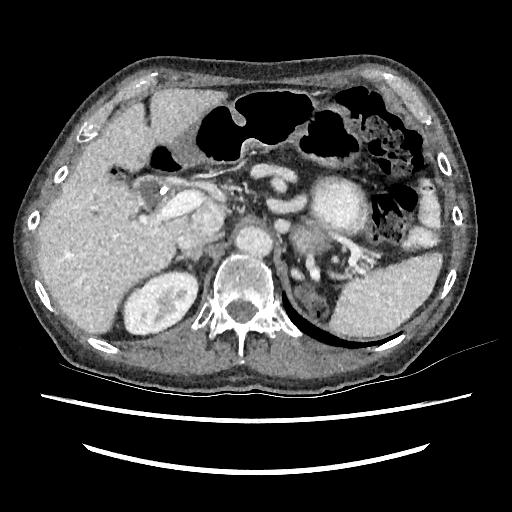
CT image, Liver
<segmentation>
  <kidney>(125,272,197,334)</kidney>
  <liver>(38,89,224,333)</liver>
</segmentation>